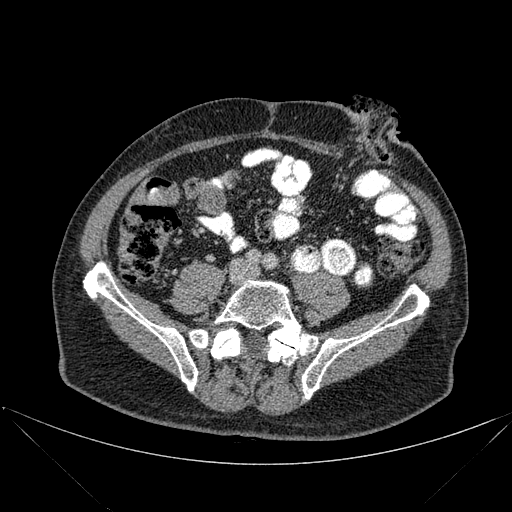 CT. 512x512 px.

<segmentation>
  <bone>(left=83, top=262, right=197, bottom=390), (left=215, top=280, right=317, bottom=364), (left=190, top=328, right=241, bottom=358), (left=302, top=284, right=429, bottom=398)</bone>
</segmentation>